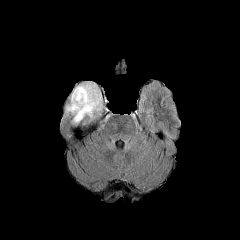
FLAIR MR.
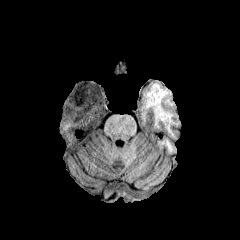
T1-weighted MR image of the same slice.
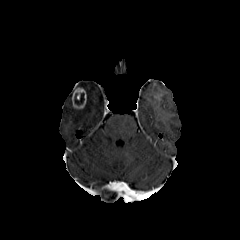
Post-contrast T1-weighted MR image.
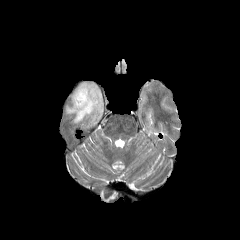
T2-weighted magnetic resonance of the same slice.
{"non-enhancing_tumor_core": ["left=74, top=93, right=84, bottom=105"], "edema": ["left=65, top=81, right=103, bottom=125"], "enhancing_tumor": ["left=71, top=87, right=86, bottom=110"]}